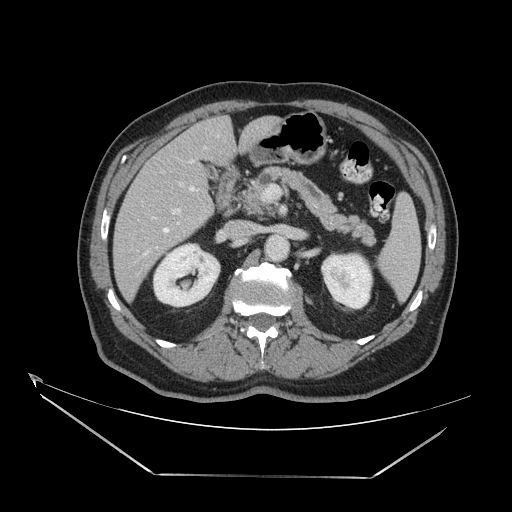 CT scan slice
Pancreas at rect(256, 167, 374, 245).